240x240 | Head | Slice index 90
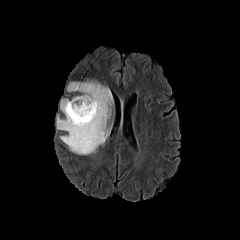
FLAIR MR.
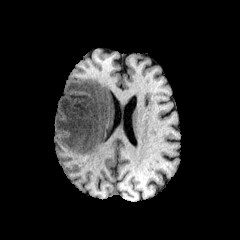
T1-weighted MRI.
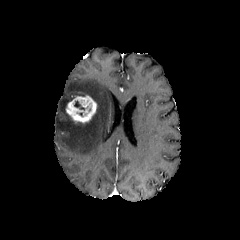
Post-contrast T1-weighted magnetic resonance.
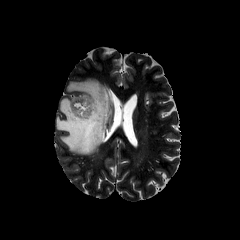
Same slice, T2-weighted MRI.
Findings:
* edema: [55,79,113,154]
* enhancing tumor: [66,95,96,123]